FLAIR MR.
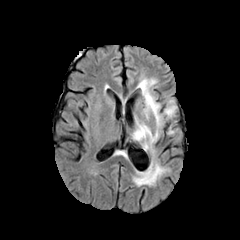
T1-weighted magnetic resonance.
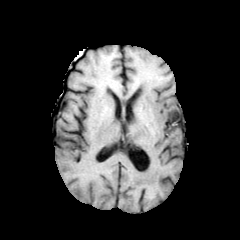
Post-contrast T1-weighted MRI.
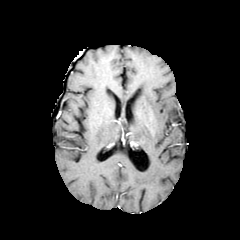
T2-weighted MRI.
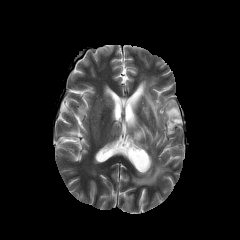
Head
<segmentation>
  <edema>x1=136, y1=78, x2=178, y2=134; x1=131, y1=113, x2=168, y2=186</edema>
</segmentation>